512x512 px, Slice index 461, CT scan slice

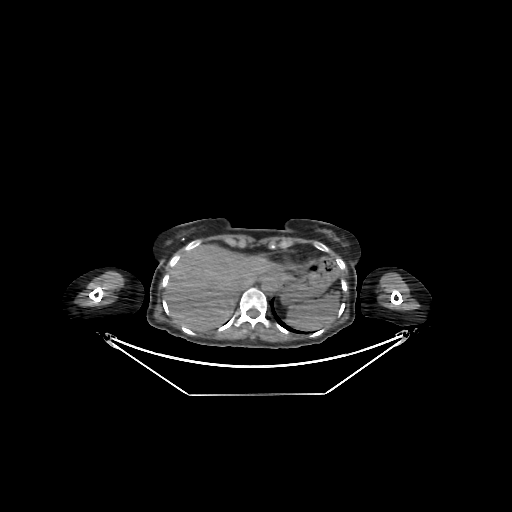 The liver is at left=165, top=245, right=281, bottom=331.